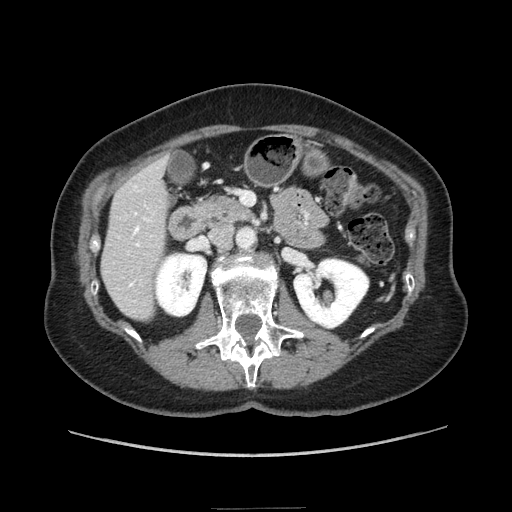
Image size 512x512 | Computed tomography

pancreas:
  - bbox(196, 196, 252, 226)